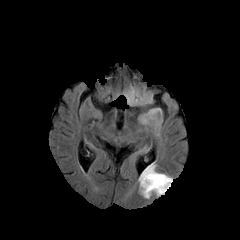
FLAIR magnetic resonance.
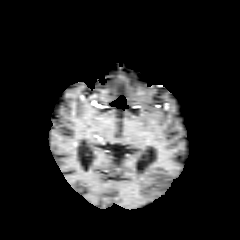
T1-weighted MR image.
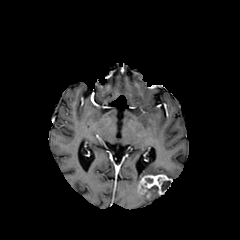
Post-contrast T1-weighted MR.
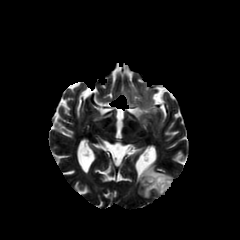
T2-weighted magnetic resonance.
Annotated regions:
* non-enhancing tumor core: [161,181,170,191]
* enhancing tumor: [138,174,172,194]
* edema: [137,160,163,184], [138,188,160,199]